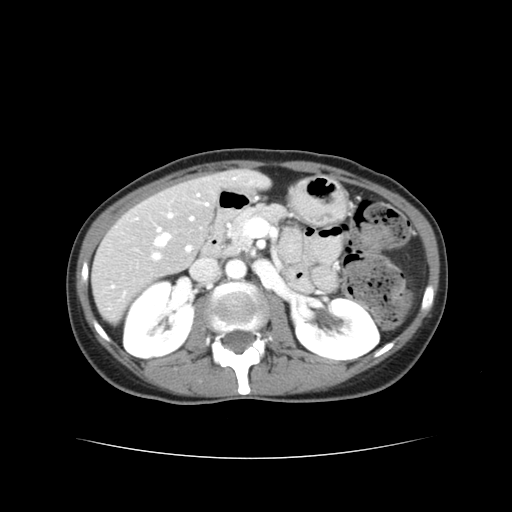
512x512 px, Liver, CT

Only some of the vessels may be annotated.
6 hepatic vessel regions are bounded by bbox(154, 254, 159, 258); bbox(159, 229, 160, 230); bbox(187, 247, 190, 250); bbox(156, 235, 169, 245); bbox(191, 218, 193, 219); bbox(169, 215, 172, 217).